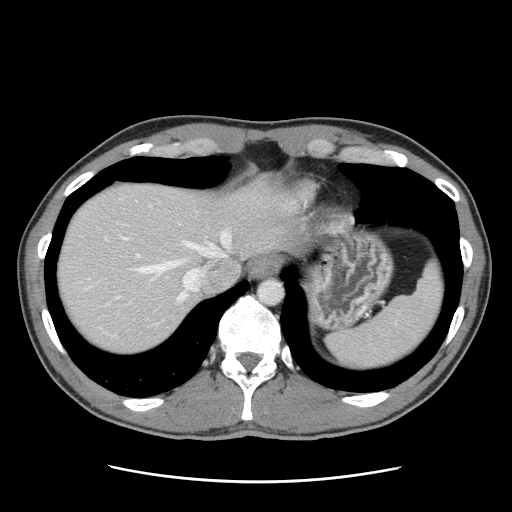
Computed tomography

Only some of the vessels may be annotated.
{
  "hepatic_vessel": [
    "box=[182, 240, 224, 256]",
    "box=[178, 292, 185, 300]",
    "box=[123, 237, 127, 239]",
    "box=[132, 260, 180, 276]",
    "box=[183, 268, 202, 290]",
    "box=[221, 231, 230, 245]",
    "box=[136, 254, 139, 256]",
    "box=[116, 296, 118, 298]"
  ]
}